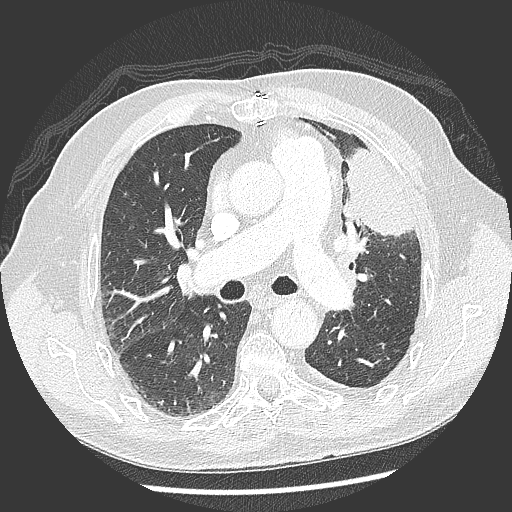 512x512. CT scan slice.

The lung tumor lies within box=[342, 148, 414, 235].